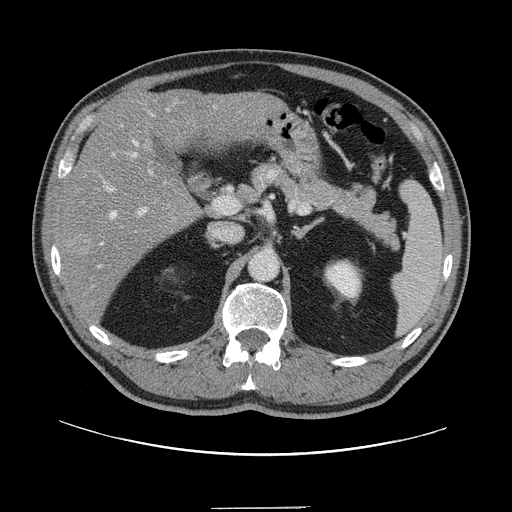 CT scan slice | Image size 512x512 | Liver
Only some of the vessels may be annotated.
Liver tumor: bounding box [x1=64, y1=234, x2=93, y2=251].
Hepatic vessel: bounding box [x1=99, y1=266, x2=101, y2=267], [x1=149, y1=112, x2=152, y2=115], [x1=113, y1=153, x2=114, y2=155], [x1=138, y1=208, x2=146, y2=214], [x1=111, y1=212, x2=115, y2=218], [x1=149, y1=170, x2=152, y2=174], [x1=101, y1=243, x2=102, y2=244], [x1=128, y1=153, x2=136, y2=157], [x1=167, y1=109, x2=169, y2=111], [x1=104, y1=181, x2=113, y2=191], [x1=134, y1=141, x2=137, y2=145].